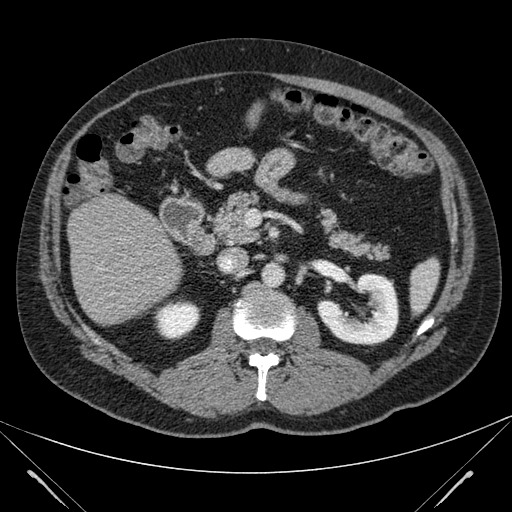

CT
- kidney: 156,303,198,337; 318,274,397,343
- liver: 69,191,183,325